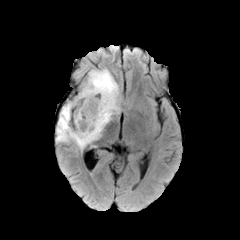
FLAIR MR image.
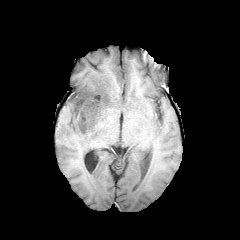
T1-weighted magnetic resonance.
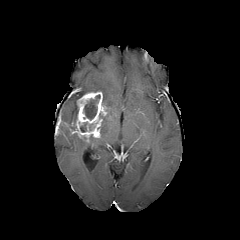
Same slice, post-contrast T1-weighted MR image.
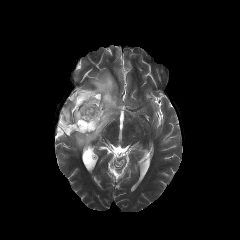
T2-weighted MR image.
edema: (56,132,98,149), (60,96,75,122), (82,69,119,136) | enhancing tumor: (55,116,69,135), (69,91,107,141) | non-enhancing tumor core: (102,92,110,113), (60,126,70,133), (84,100,96,119), (68,102,78,130), (76,88,96,100)